CT 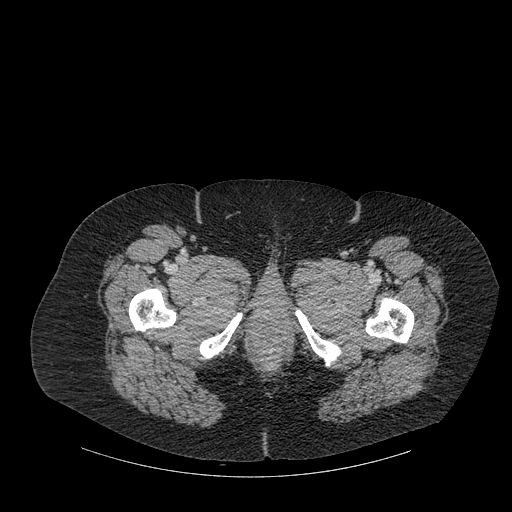 Annotated regions:
- bone: bbox=[366, 298, 413, 342]; bbox=[200, 313, 241, 358]; bbox=[129, 289, 175, 331]; bbox=[295, 310, 340, 365]